FLAIR MR image.
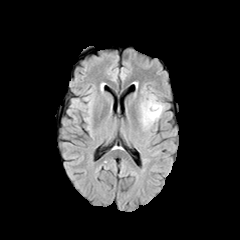
T1-weighted MR.
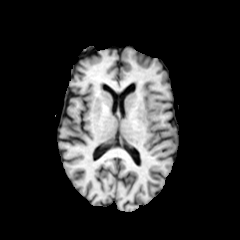
Post-contrast T1-weighted MRI.
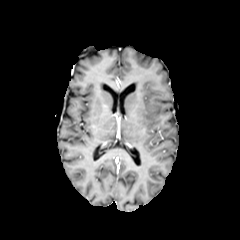
T2-weighted magnetic resonance.
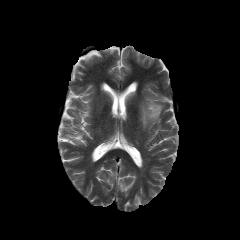
240x240, Head
Edema at l=143, t=101, r=162, b=124.